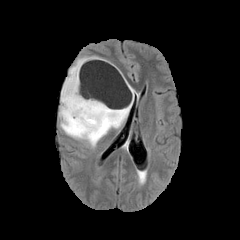
FLAIR MR.
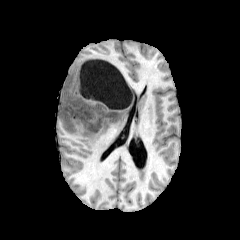
T1-weighted magnetic resonance.
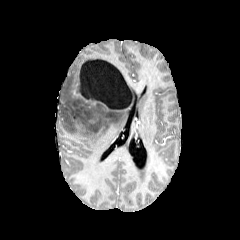
Post-contrast T1-weighted MR image of the same slice.
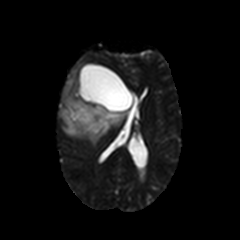
T2-weighted magnetic resonance.
Annotated regions:
• edema: {"x1": 58, "y1": 56, "x2": 135, "y2": 146}
• non-enhancing tumor core: {"x1": 63, "y1": 74, "x2": 126, "y2": 131}